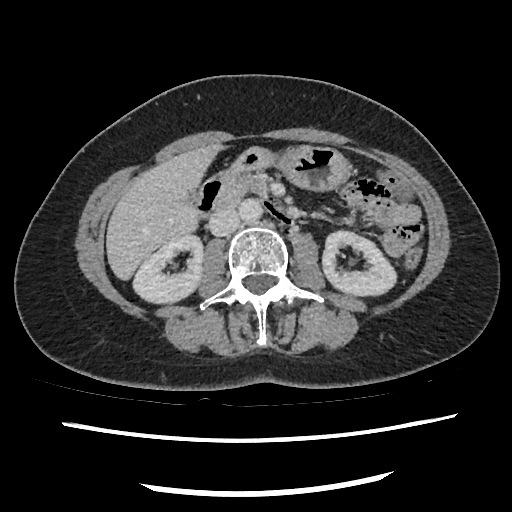
Computed tomography | Image size 512x512
Pancreas: bounding box rect(215, 172, 265, 208).